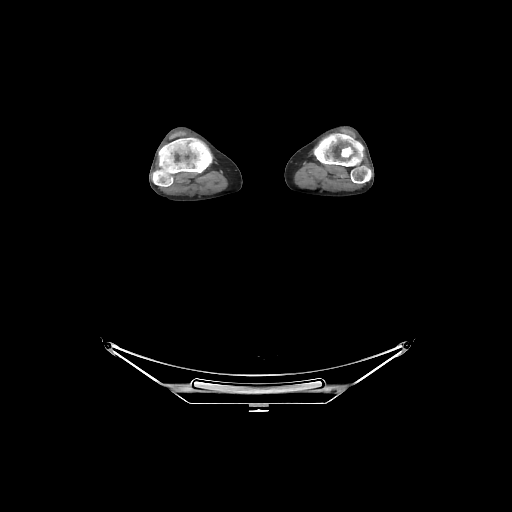
Computed tomography.

bone:
  - <box>153,138,212,186</box>
  - <box>314,133,371,183</box>